FLAIR magnetic resonance.
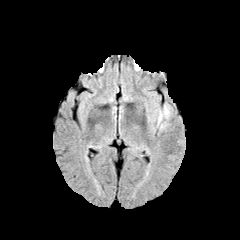
T1-weighted magnetic resonance.
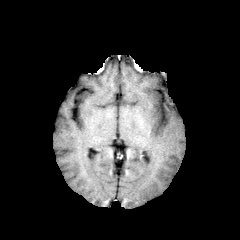
Post-contrast T1-weighted MR image.
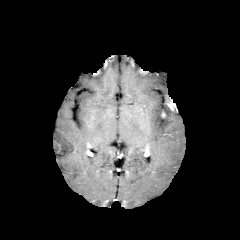
T2-weighted MRI.
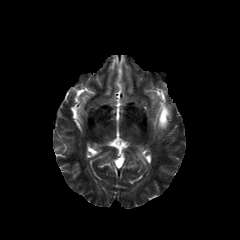
Head, 240x240
{
  "edema": [
    {"x1": 163, "y1": 105, "x2": 170, "y2": 117},
    {"x1": 156, "y1": 108, "x2": 167, "y2": 129}
  ]
}